Slice 81/155
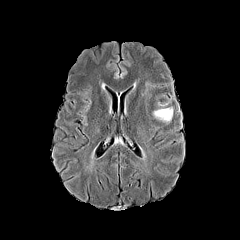
FLAIR MR.
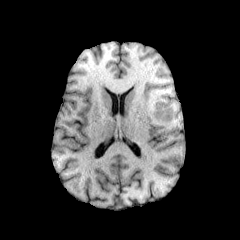
Same slice, T1-weighted MR.
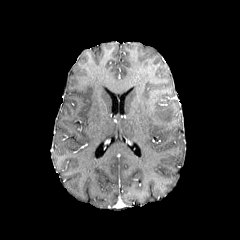
Same slice, post-contrast T1-weighted magnetic resonance.
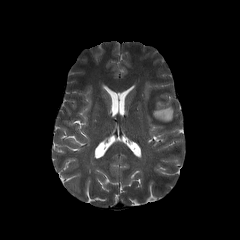
Same slice, T2-weighted MR.
Edema — (152,106,173,123).